FLAIR MR.
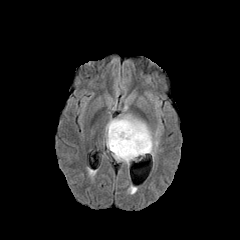
T1-weighted MR image.
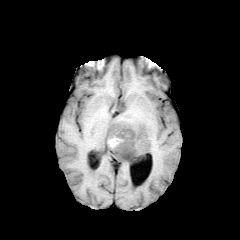
Post-contrast T1-weighted magnetic resonance.
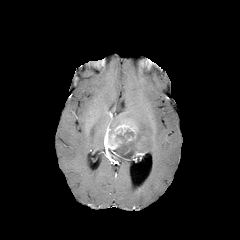
T2-weighted MR image.
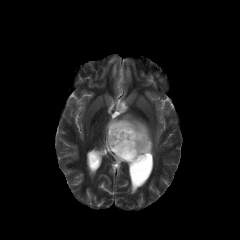
{
  "edema": [
    "box=[111, 152, 132, 166]",
    "box=[108, 97, 159, 158]"
  ],
  "enhancing_tumor": [
    "box=[104, 118, 138, 156]"
  ],
  "non-enhancing_tumor_core": [
    "box=[113, 127, 148, 161]"
  ]
}